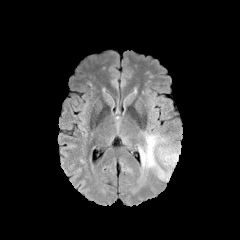
FLAIR MR image.
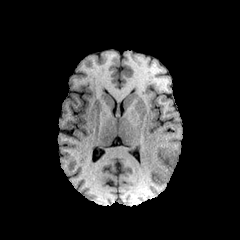
T1-weighted MR.
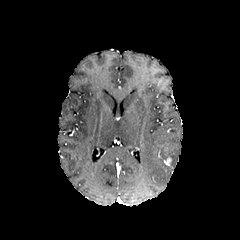
Post-contrast T1-weighted MR image.
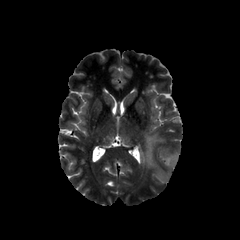
T2-weighted MR image.
240x240. Brain.
Findings:
* enhancing tumor: box=[163, 156, 173, 167]
* edema: box=[171, 153, 178, 166]; box=[138, 133, 156, 172]; box=[158, 168, 170, 181]